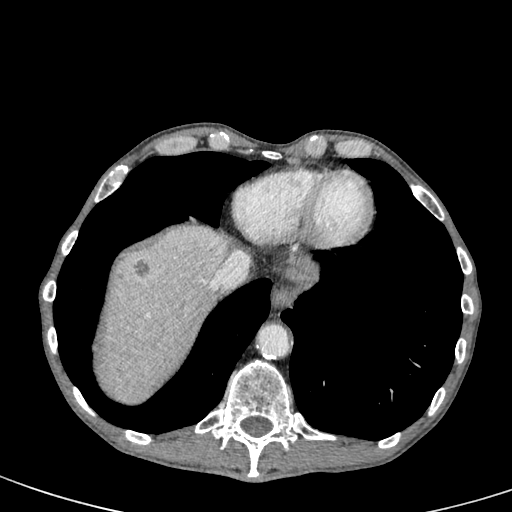 CT image, Image size 512x512
liver:
  - region(284, 268, 315, 281)
  - region(100, 226, 229, 404)
hepatic_lesion:
  - region(285, 259, 317, 279)
  - region(135, 262, 148, 275)